Slice 399/986. Image size 512x512. CT.

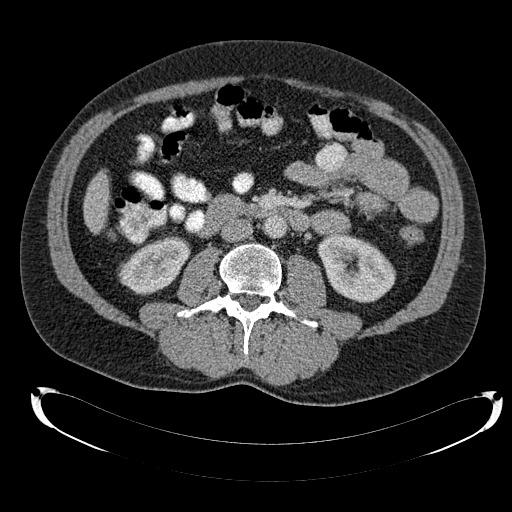
The liver is at (85, 173, 107, 232). 2 kidney regions are bounded by (120, 239, 188, 293), (318, 234, 394, 301).